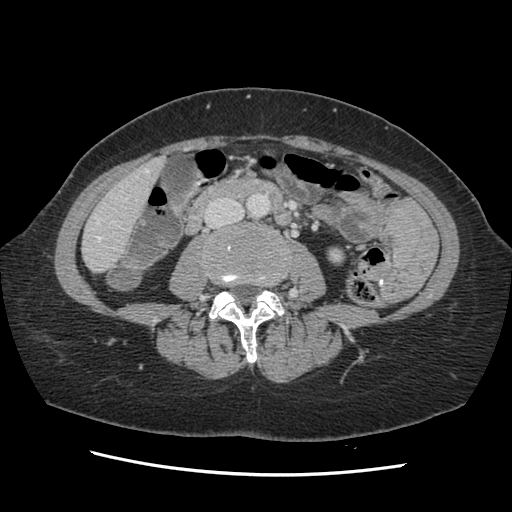 Computed tomography; 512x512 px

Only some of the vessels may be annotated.
{
  "hepatic_vessel": [
    "region(144, 169, 148, 172)",
    "region(95, 216, 99, 223)",
    "region(98, 237, 100, 239)"
  ]
}